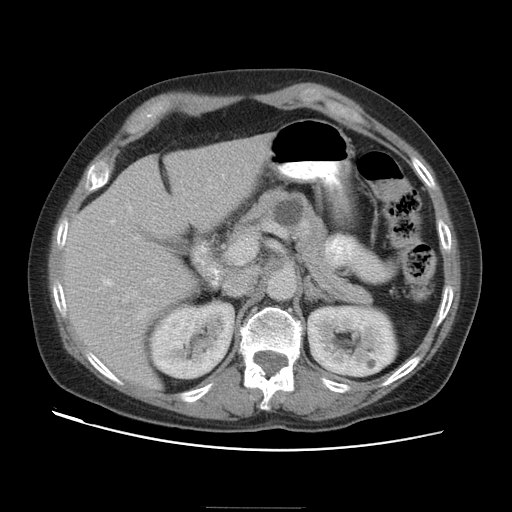 Image size 512x512, CT image
{"pancreatic_tumor": ["left=273, top=198, right=304, bottom=229"], "pancreas": ["left=234, top=187, right=373, bottom=306"]}